CT image

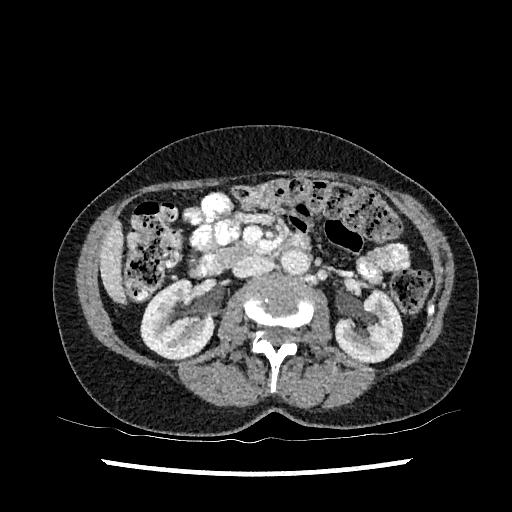
2 kidney regions appear at bbox=[141, 281, 213, 358]; bbox=[336, 292, 401, 362]. The liver appears at bbox=[100, 222, 124, 300].